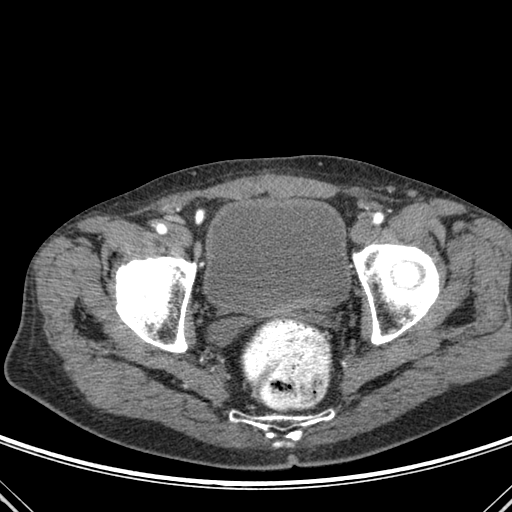
Lower abdomen. CT. <segmentation>
  <urinary_bladder>left=204, top=200, right=349, bottom=312</urinary_bladder>
  <bone>left=115, top=256, right=196, bottom=352; left=285, top=430, right=301, bottom=445; left=352, top=243, right=439, bottom=344; left=229, top=410, right=334, bottom=438</bone>
</segmentation>